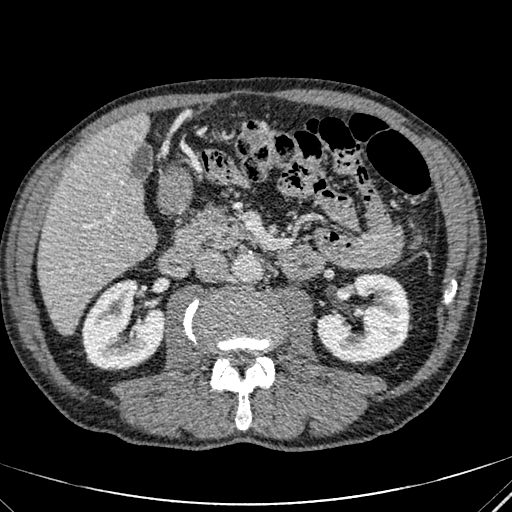
CT scan slice

Kidney: bounding box box(318, 275, 408, 361); box(83, 282, 163, 367).
Liver: bounding box box(38, 113, 154, 334).